CT. Liver. 512x512 px. 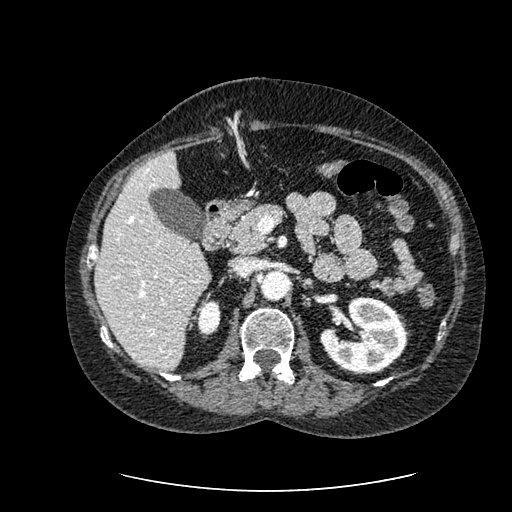

Annotated regions:
* kidney: region(198, 302, 219, 333); region(321, 298, 406, 372)
* liver: region(95, 153, 211, 370)